240x240 | Field of view 240 mm wide, 1.00 mm slice spacing | Slice 117 of 155
FLAIR MRI.
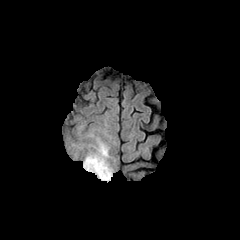
T1-weighted MR.
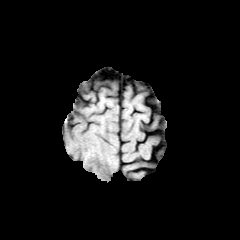
Post-contrast T1-weighted MRI.
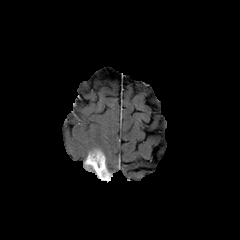
T2-weighted MR.
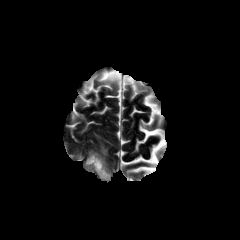
enhancing tumor: 85:149:111:180 | edema: 84:127:116:173, 71:143:83:158